Slice index 104. Field of view 240x240 mm.
FLAIR MR image.
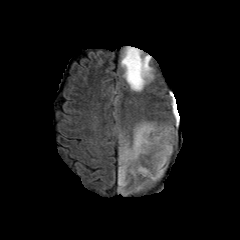
T1-weighted magnetic resonance.
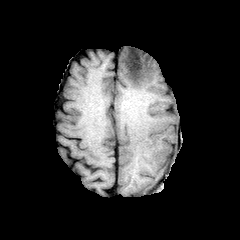
Post-contrast T1-weighted MRI.
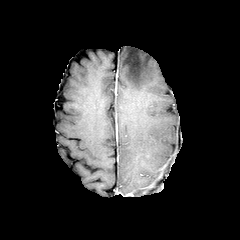
T2-weighted MR image.
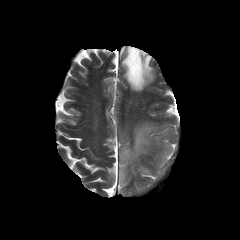
Edema — box=[120, 46, 154, 91]; box=[142, 144, 173, 181]; box=[118, 125, 155, 187].
Non-enhancing tumor core — box=[126, 49, 143, 82].